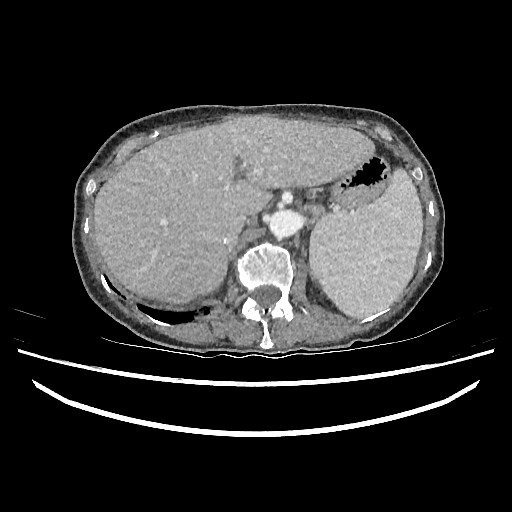

CT | Image size 512x512 | Liver

{"liver": ["[94,115,373,302]"]}